CT scan slice, Abdomen

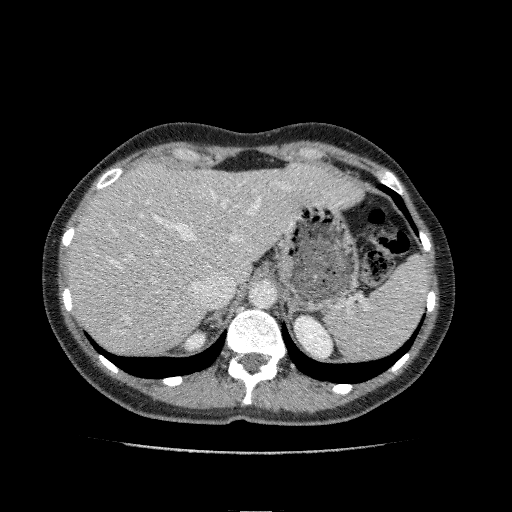
2 kidney regions appear at 186,334,204,349; 294,316,331,357. The liver is bounded by 67,161,361,351.